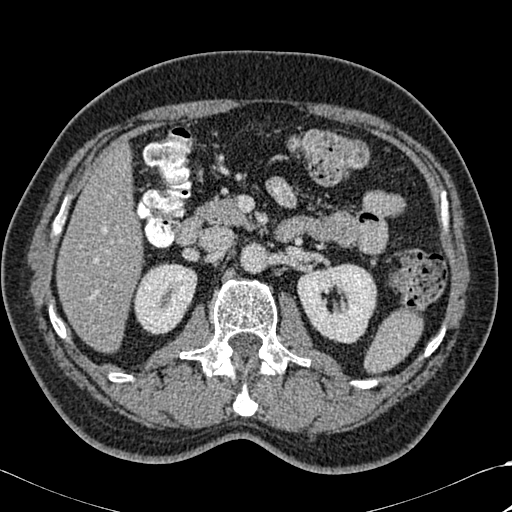
CT image; Liver
• bone: left=425, top=330, right=443, bottom=355; left=352, top=380, right=375, bottom=388; left=233, top=385, right=256, bottom=415; left=53, top=224, right=59, bottom=233; left=180, top=280, right=309, bottom=378; left=50, top=307, right=65, bottom=337; left=109, top=372, right=132, bottom=382
• kidney: left=135, top=265, right=196, bottom=333; left=298, top=265, right=375, bottom=342
• liver: left=58, top=148, right=146, bottom=351